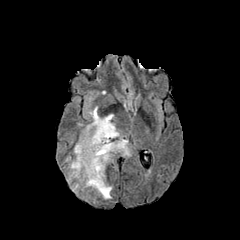
FLAIR magnetic resonance.
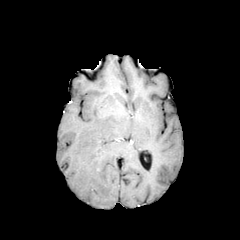
T1-weighted MRI.
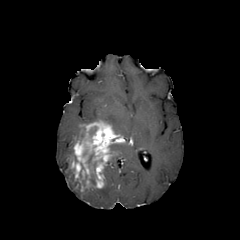
Post-contrast T1-weighted magnetic resonance.
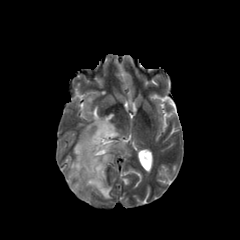
Same slice, T2-weighted MR.
Head
Non-enhancing tumor core: [x1=89, y1=173, x2=96, y2=185], [x1=76, y1=170, x2=87, y2=183].
Edema: [x1=65, y1=156, x2=74, y2=183], [x1=85, y1=106, x2=119, y2=133], [x1=88, y1=167, x2=112, y2=199], [x1=111, y1=143, x2=130, y2=156], [x1=70, y1=182, x2=86, y2=193].
Enhancing tumor: [x1=71, y1=120, x2=125, y2=188].